FLAIR MRI.
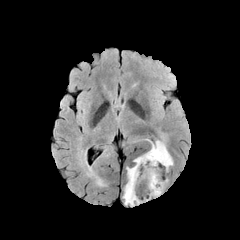
T1-weighted magnetic resonance.
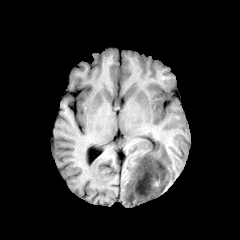
Post-contrast T1-weighted MR image.
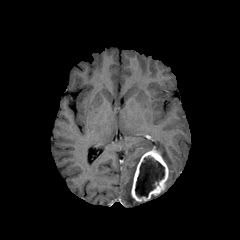
T2-weighted magnetic resonance.
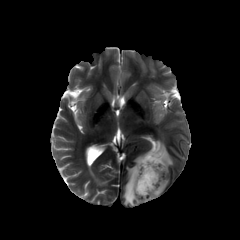
240x240 px; Brain
Enhancing tumor at (x1=131, y1=147, x2=168, y2=202).
Non-enhancing tumor core at (x1=135, y1=158, x2=164, y2=197).
Edema at (x1=122, y1=156, x2=141, y2=205), (x1=146, y1=139, x2=173, y2=168).